Computed tomography, 512x512, Abdomen 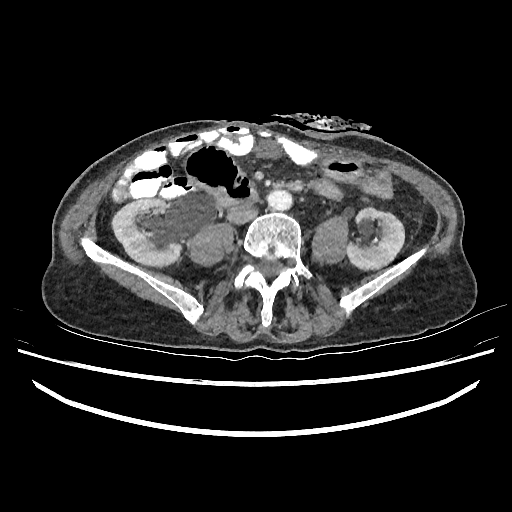 <segmentation>
  <kidney>112 198 180 265, 347 208 404 268</kidney>
</segmentation>